Brain.
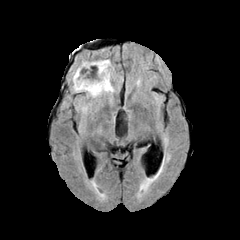
FLAIR magnetic resonance.
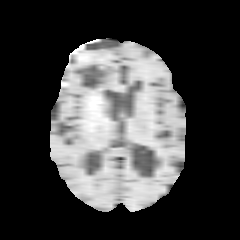
T1-weighted MR.
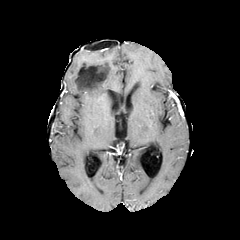
Post-contrast T1-weighted MR of the same slice.
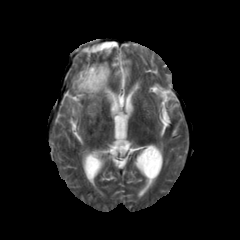
T2-weighted MR image of the same slice.
Edema — box(71, 60, 121, 104).
Non-enhancing tumor core — box(90, 69, 107, 84).